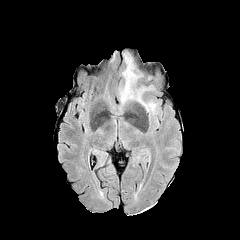
FLAIR MRI.
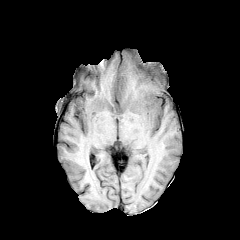
T1-weighted magnetic resonance.
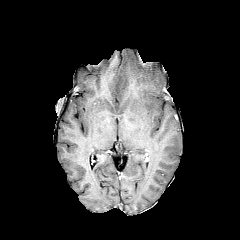
Same slice, post-contrast T1-weighted magnetic resonance.
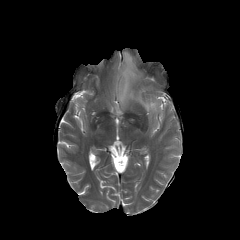
T2-weighted magnetic resonance.
Brain
Annotated regions:
• edema: box=[119, 53, 158, 120]